Head; Image width 240 mm
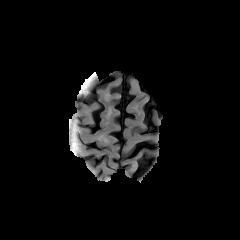
FLAIR magnetic resonance.
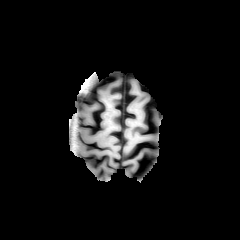
Same slice, T1-weighted magnetic resonance.
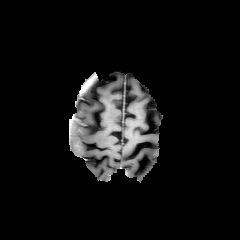
Post-contrast T1-weighted MR image.
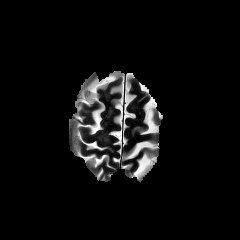
Same slice, T2-weighted MR image.
Annotated regions:
- edema: box(74, 126, 79, 149)